FLAIR MR image.
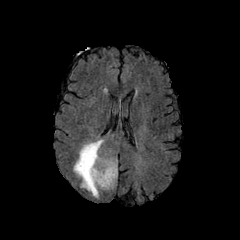
T1-weighted MR.
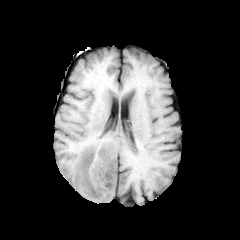
Post-contrast T1-weighted MRI.
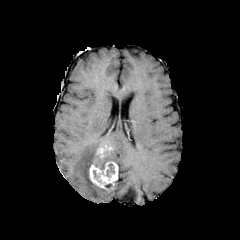
T2-weighted MR image.
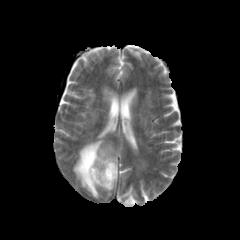
240x240. Brain.
Edema — bbox=[73, 139, 103, 197].
Enhancing tumor — bbox=[89, 146, 117, 189].